Slice 79/155. Brain. Image width 240 mm.
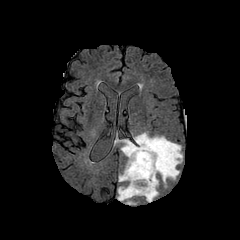
FLAIR MR image.
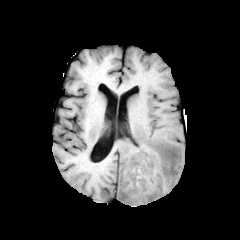
T1-weighted MR of the same slice.
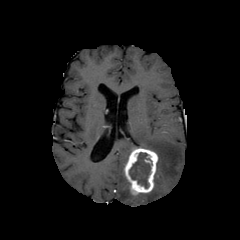
Post-contrast T1-weighted magnetic resonance.
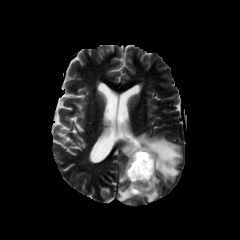
T2-weighted magnetic resonance of the same slice.
The enhancing tumor is located at l=123, t=145, r=158, b=195. 3 edema regions are located at l=114, t=132, r=134, b=156; l=117, t=132, r=182, b=204; l=118, t=172, r=126, b=182. 2 non-enhancing tumor core regions are bounded by l=138, t=178, r=147, b=187; l=130, t=153, r=149, b=179.